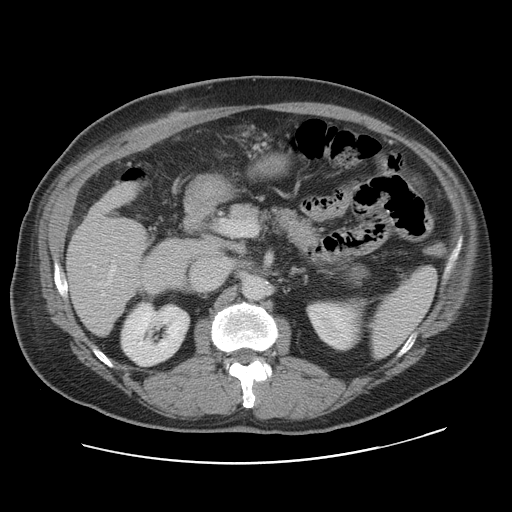
CT image
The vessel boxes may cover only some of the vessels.
Hepatic vessel: bounding box box(101, 292, 105, 295); box(104, 260, 116, 285).